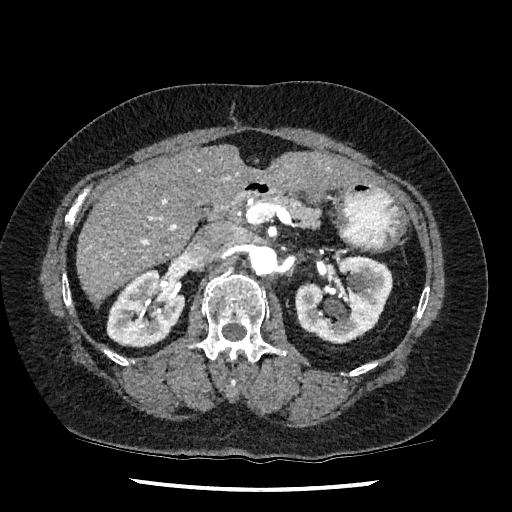
512x512; CT slice

2 kidney regions are located at left=296, top=257, right=391, bottom=342; left=107, top=261, right=186, bottom=346. The liver is at left=77, top=145, right=372, bottom=300.